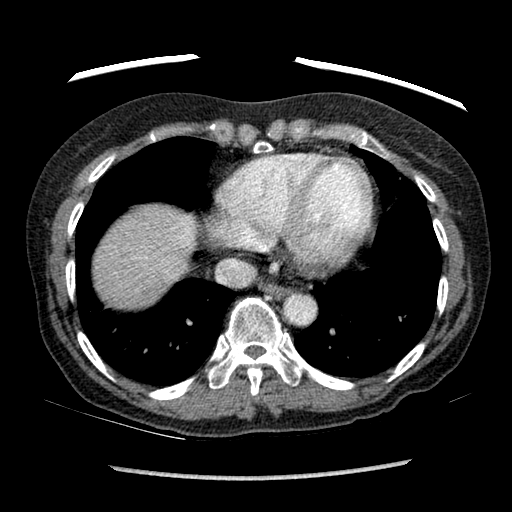 CT slice
Liver: 95,208,194,308.